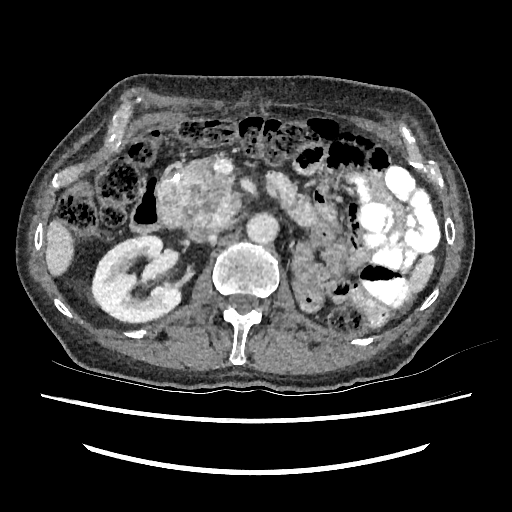 CT scan slice, Image size 512x512
{
  "kidney": [
    "92,236,180,322"
  ],
  "liver": [
    "47,222,73,274"
  ]
}